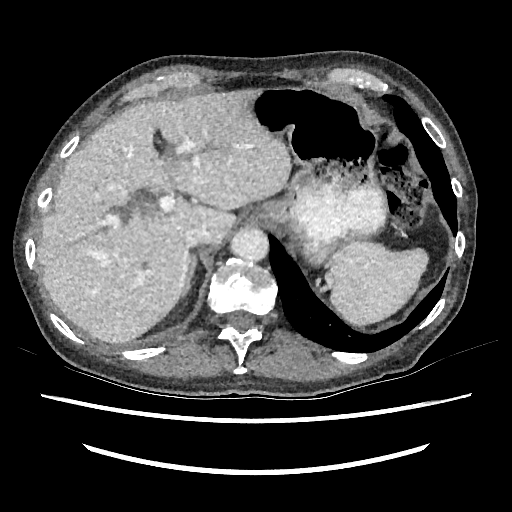
Computed tomography
Liver: x1=37 y1=89 x2=290 y2=341.